CT scan slice. 512x512 px.

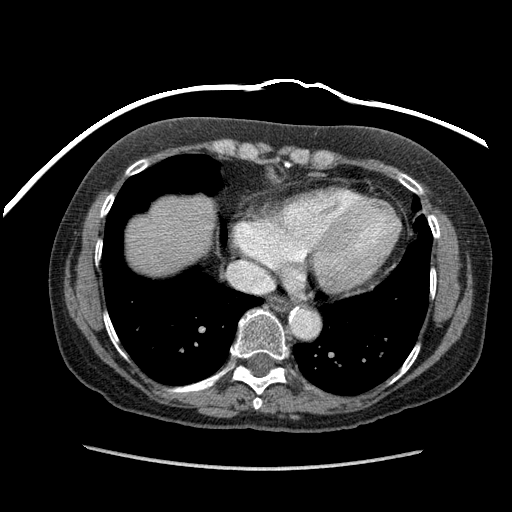 Liver = <box>128,199,213,276</box>.